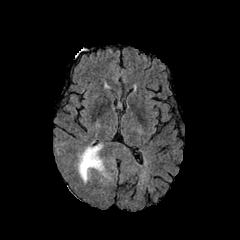
FLAIR magnetic resonance.
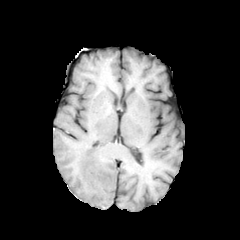
T1-weighted MRI.
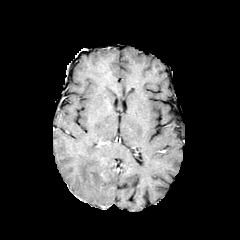
Same slice, post-contrast T1-weighted magnetic resonance.
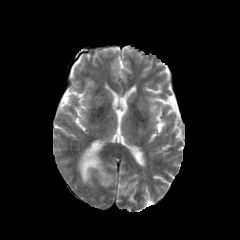
T2-weighted MR of the same slice.
240x240, Head
Edema: box(78, 144, 103, 183).